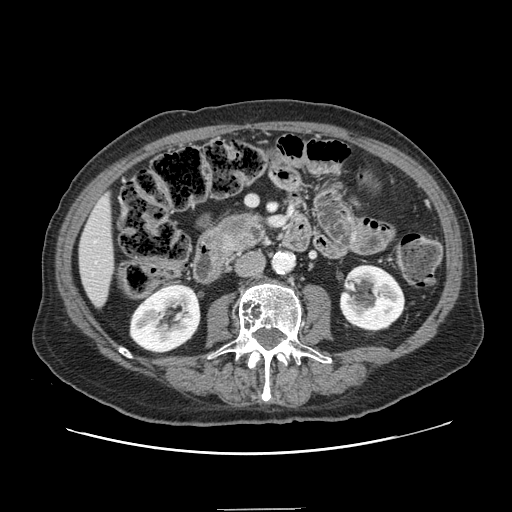

Computed tomography.

The pancreatic tumor is located at [221,215,251,235]. The pancreas lies within [211,213,265,255].